CT image, Liver, Field of view 404 mm wide, 0.70 mm slice spacing

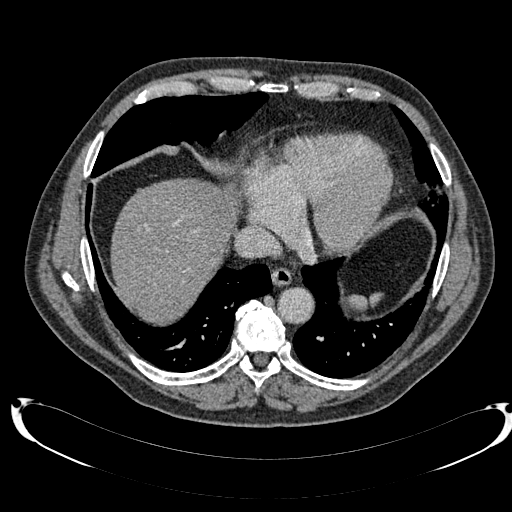
Liver: bounding box (110, 178, 238, 322).